CT image

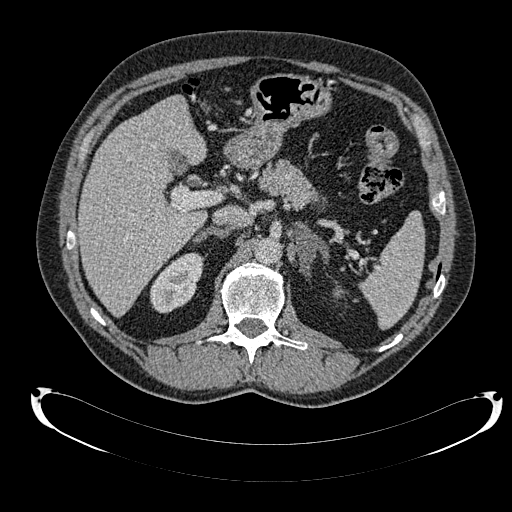

{
  "kidney": [
    "151:253:202:312"
  ],
  "liver": [
    "78:95:206:315"
  ]
}